Slice 17 of 40 | Magnetic resonance
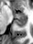 Posterior hippocampus = [15, 18, 26, 26].
Anterior hippocampus = [12, 10, 26, 17].